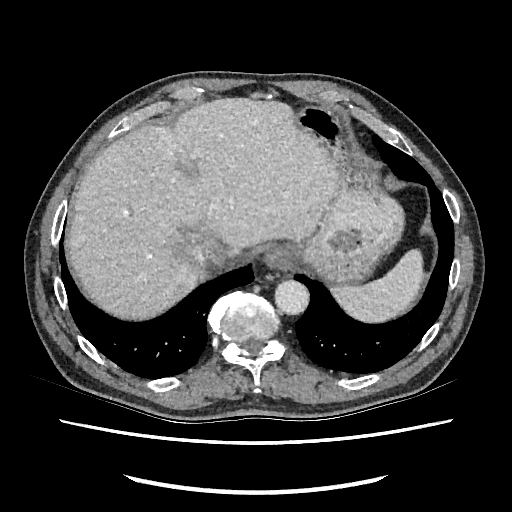
CT slice, Abdomen

<segmentation>
  <liver><bbox>70, 99, 337, 316</bbox></liver>
  <hepatic_lesion><bbox>189, 165, 199, 175</bbox>, <bbox>173, 226, 208, 263</bbox></hepatic_lesion>
</segmentation>